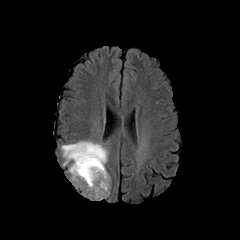
FLAIR MR image.
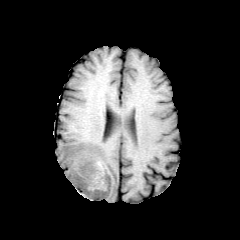
T1-weighted MR.
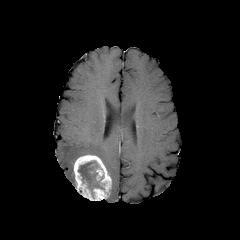
Post-contrast T1-weighted MR.
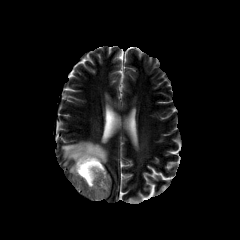
T2-weighted MRI.
Brain.
non-enhancing tumor core: {"x1": 78, "y1": 160, "x2": 100, "y2": 185} | enhancing tumor: {"x1": 72, "y1": 155, "x2": 111, "y2": 200} | edema: {"x1": 61, "y1": 140, "x2": 108, "y2": 180}